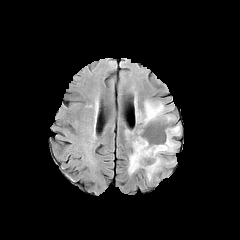
FLAIR MR.
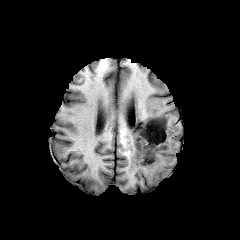
Same slice, T1-weighted MR image.
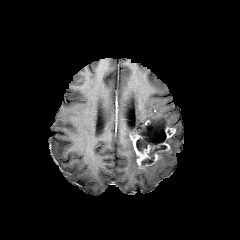
Post-contrast T1-weighted MRI.
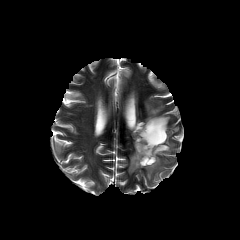
Same slice, T2-weighted magnetic resonance.
Head; Image size 240x240
Non-enhancing tumor core at l=136, t=120, r=170, b=165.
Enhancing tumor at l=132, t=134, r=150, b=165; l=166, t=128, r=175, b=137.
Edema at l=136, t=101, r=173, b=127; l=128, t=137, r=176, b=179; l=172, t=126, r=179, b=136.